CT image, Slice index 105, 512x512 px 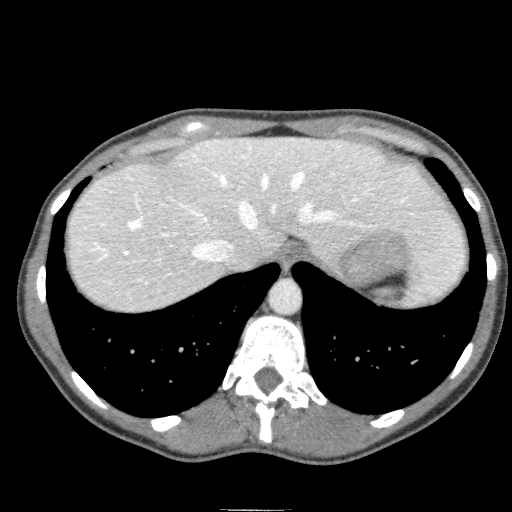 <segmentation>
  <liver>bbox=[68, 136, 465, 312]</liver>
</segmentation>